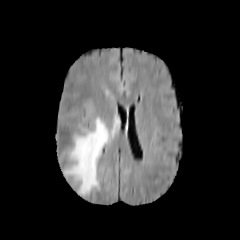
FLAIR magnetic resonance.
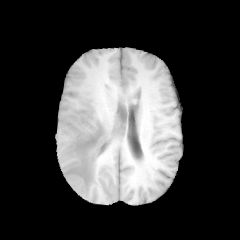
T1-weighted MR.
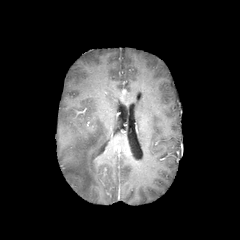
Post-contrast T1-weighted MR.
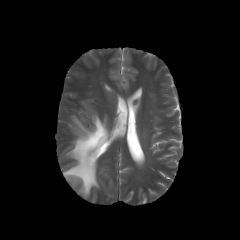
Same slice, T2-weighted MRI.
Brain, 240x240
Segmented structures:
- edema: (61,114,109,196)